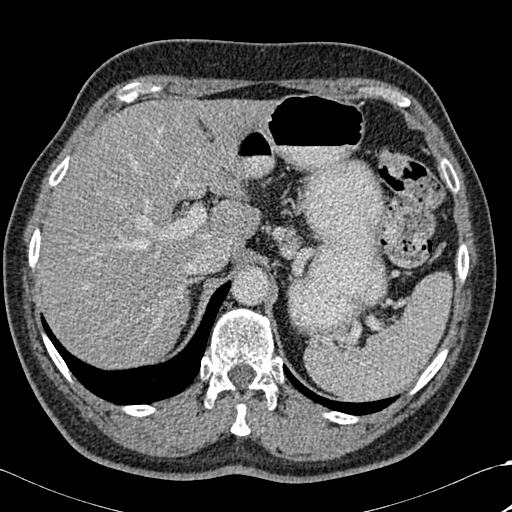 CT image
Liver at {"x1": 39, "y1": 99, "x2": 272, "y2": 368}, {"x1": 204, "y1": 201, "x2": 260, "y2": 245}.
Bone at {"x1": 121, "y1": 84, "x2": 137, "y2": 100}, {"x1": 124, "y1": 405, "x2": 154, "y2": 416}, {"x1": 412, "y1": 350, "x2": 446, "y2": 392}, {"x1": 29, "y1": 230, "x2": 40, "y2": 266}, {"x1": 49, "y1": 161, "x2": 67, "y2": 185}, {"x1": 201, "y1": 309, "x2": 283, "y2": 435}, {"x1": 445, "y1": 165, "x2": 458, "y2": 191}, {"x1": 458, "y1": 245, "x2": 468, "y2": 279}, {"x1": 324, "y1": 412, "x2": 357, "y2": 423}, {"x1": 44, "y1": 336, "x2": 70, "y2": 379}.
Lung at {"x1": 283, "y1": 365, "x2": 398, "y2": 415}, {"x1": 41, "y1": 281, "x2": 230, "y2": 404}.